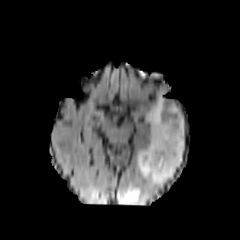
FLAIR magnetic resonance.
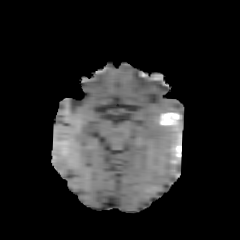
T1-weighted magnetic resonance.
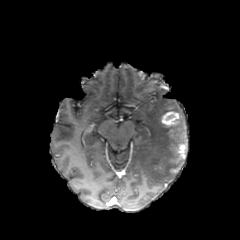
Post-contrast T1-weighted MRI.
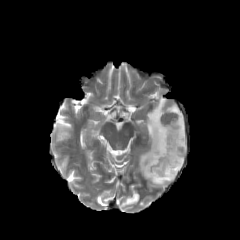
T2-weighted MRI.
Brain
Edema: bounding box <bbox>124, 193, 139, 204</bbox>, <bbox>135, 91, 186, 186</bbox>.
Non-enhancing tumor core: bounding box <bbox>167, 116, 184, 163</bbox>.
Enhancing tumor: bounding box <bbox>174, 144, 186, 161</bbox>, <bbox>162, 111, 179, 125</bbox>.